Field of view 240x240 mm
FLAIR MRI.
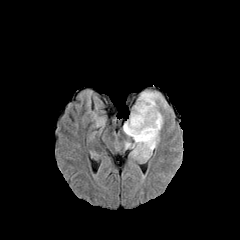
T1-weighted magnetic resonance.
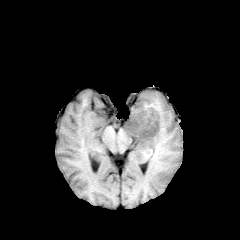
Post-contrast T1-weighted MR image.
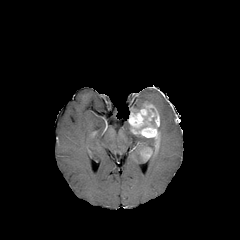
T2-weighted MR image.
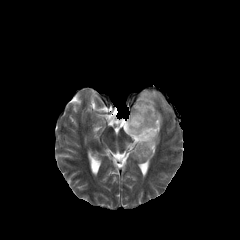
2 non-enhancing tumor core regions are bounded by (134,143,153,153), (133,101,151,112). 2 edema regions appear at (123,90,172,149), (129,150,144,163). 2 enhancing tumor regions appear at (140,147,152,160), (128,104,159,137).